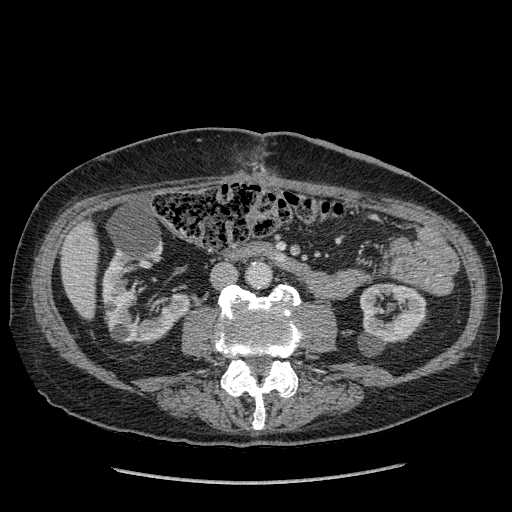

Abdomen. CT. liver: box=[61, 220, 97, 318] | kidney: box=[103, 250, 133, 326]; box=[360, 284, 425, 342]; box=[127, 295, 189, 340]